FLAIR MRI.
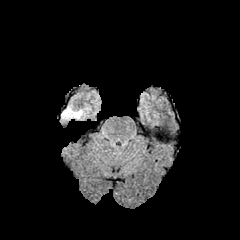
T1-weighted MR.
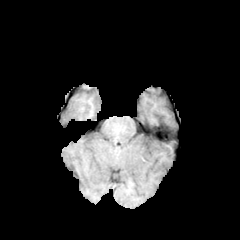
Post-contrast T1-weighted magnetic resonance.
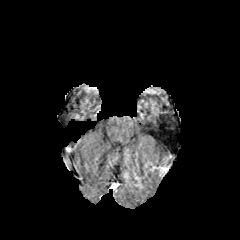
T2-weighted MR image.
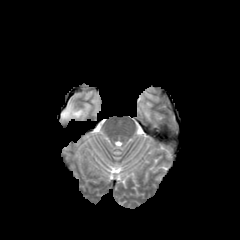
Head. 240x240.
<segmentation>
  <edema>[60, 100, 89, 122]</edema>
  <enhancing_tumor>[66, 139, 80, 151]</enhancing_tumor>
</segmentation>